CT image, Field of view 344 mm wide, 0.80 mm slice spacing, Lower abdomen
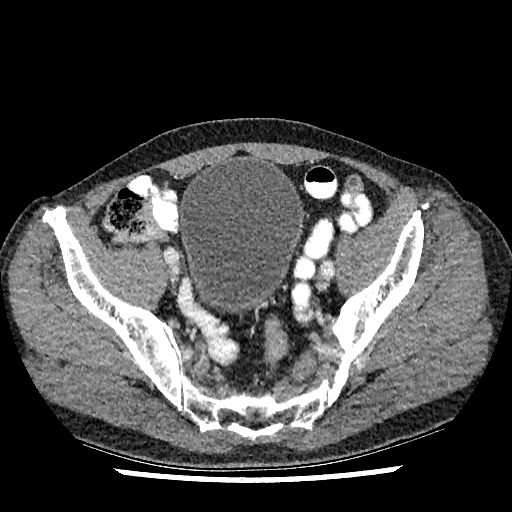
Urinary bladder = region(179, 160, 300, 314).